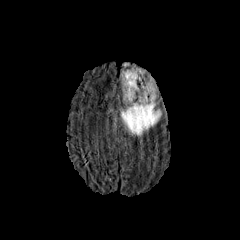
FLAIR MR image.
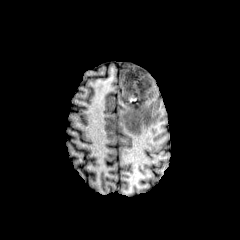
T1-weighted MRI.
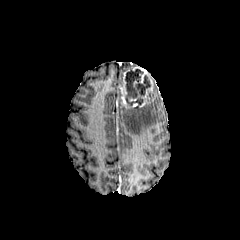
Post-contrast T1-weighted MRI.
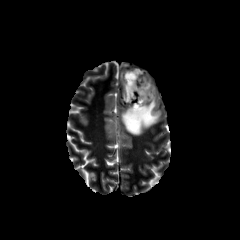
T2-weighted MR of the same slice.
The enhancing tumor is bounded by [120,66,156,108]. The non-enhancing tumor core lies within [125,69,151,105]. The edema lies within [120,103,161,135].